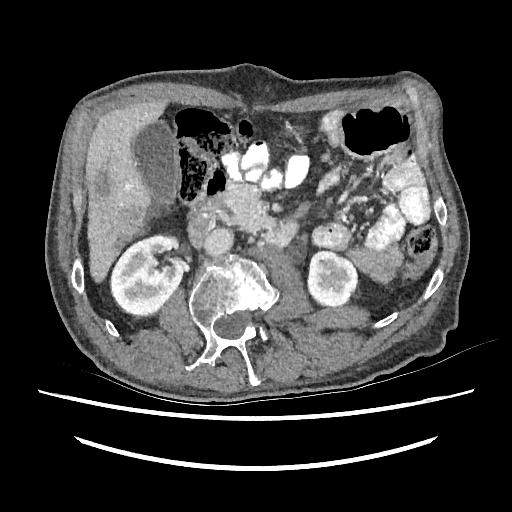
CT image.

Segmented structures:
- hepatic lesion: (95, 163, 111, 205), (106, 237, 128, 251), (115, 205, 143, 233)
- liver: (86, 101, 165, 282)
- kidney: (308, 251, 356, 306), (111, 236, 185, 314)